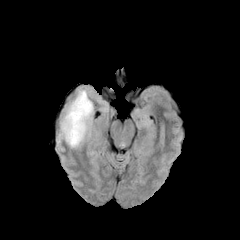
FLAIR MR image.
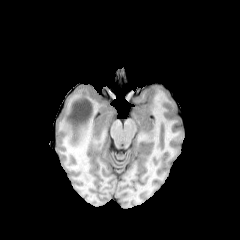
T1-weighted MRI.
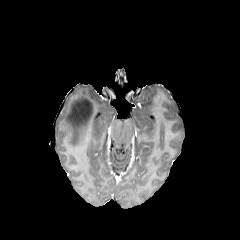
Post-contrast T1-weighted MR image of the same slice.
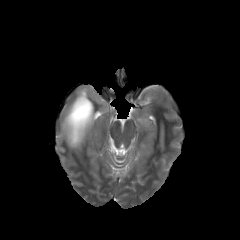
Same slice, T2-weighted MR.
Brain | 240x240
The edema lies within 59:88:95:151. The non-enhancing tumor core lies within 70:100:93:131.